Medial temporal lobe; MRI; 37x56 px

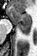
Anterior hippocampus: bounding box <bbox>6, 6, 31, 24</bbox>.
Posterior hippocampus: bounding box <bbox>17, 25, 30, 34</bbox>.